Field of view 400x400 mm. Computed tomography. Slice 547 of 654.

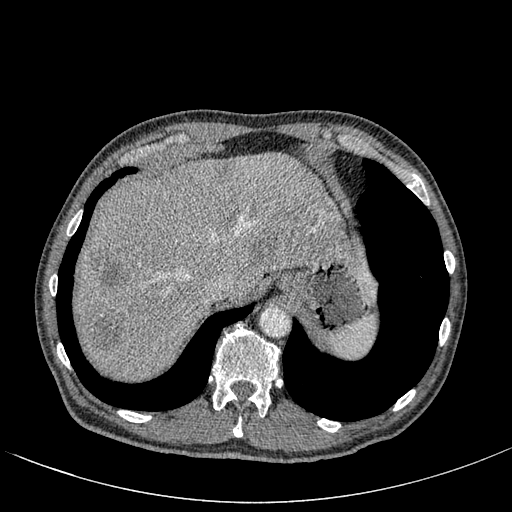 liver:
  - 76:151:352:379
hepatic_lesion:
  - 214:163:228:179
  - 82:306:126:349
  - 94:254:127:290
  - 251:239:275:263
  - 287:201:306:222